FLAIR MR.
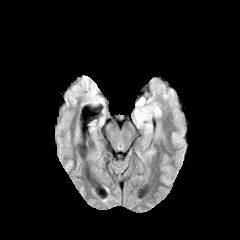
T1-weighted MR image.
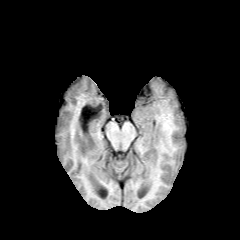
Post-contrast T1-weighted MR.
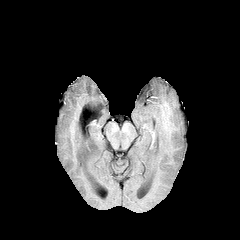
T2-weighted MRI.
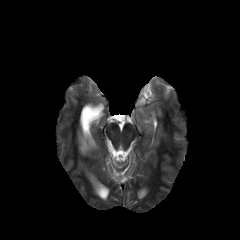
Brain. 240x240.
2 edema regions are bounded by box(135, 97, 151, 107); box(150, 106, 162, 117).